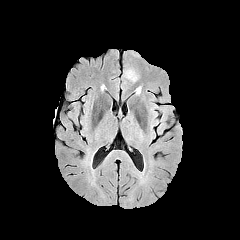
FLAIR MRI.
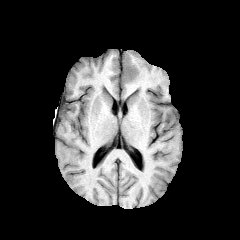
Same slice, T1-weighted MRI.
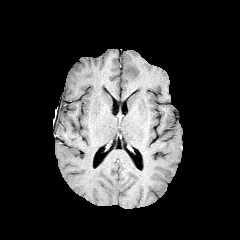
Same slice, post-contrast T1-weighted MR.
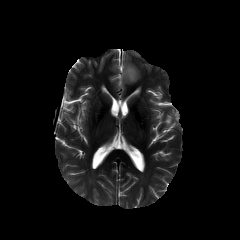
Same slice, T2-weighted MR.
Head
The edema lies within box=[123, 64, 138, 82].